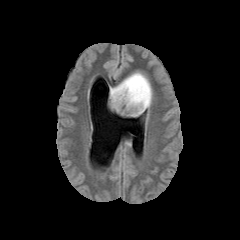
FLAIR MR image.
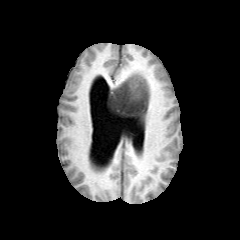
T1-weighted magnetic resonance.
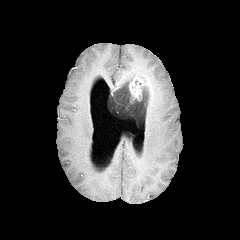
Post-contrast T1-weighted magnetic resonance of the same slice.
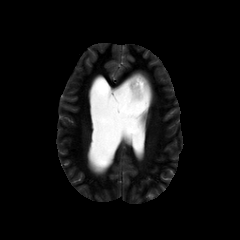
T2-weighted magnetic resonance.
Brain. 240x240 px.
{
  "non-enhancing_tumor_core": [
    "[x1=108, y1=82, x2=148, y2=119]"
  ],
  "enhancing_tumor": [
    "[x1=127, y1=73, x2=149, y2=103]"
  ],
  "edema": [
    "[x1=109, y1=69, x2=154, y2=112]"
  ]
}